Abdomen. Field of view 347 mm wide, 5.00 mm slice spacing. CT slice. 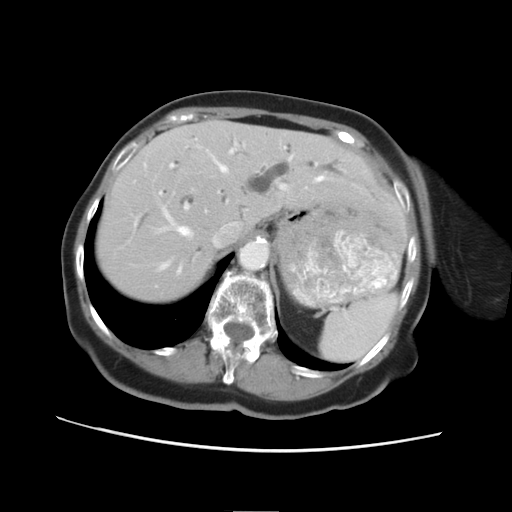
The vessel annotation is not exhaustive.
hepatic_vessel:
  - [x1=280, y1=184, x2=287, y2=190]
  - [x1=316, y1=176, x2=323, y2=180]
  - [x1=184, y1=204, x2=188, y2=209]
  - [x1=211, y1=221, x2=241, y2=247]
  - [x1=163, y1=208, x2=193, y2=236]